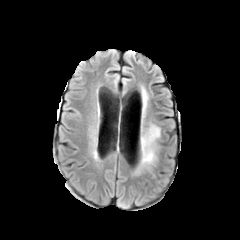
FLAIR magnetic resonance.
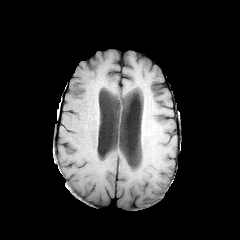
T1-weighted MR of the same slice.
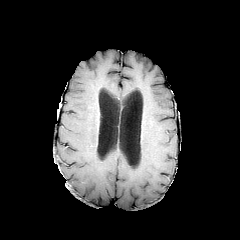
Same slice, post-contrast T1-weighted MR.
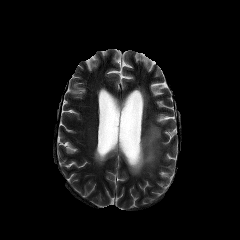
T2-weighted MR.
Head
{"edema": ["<box>140,124,160,167</box>", "<box>141,90,148,102</box>"]}